CT
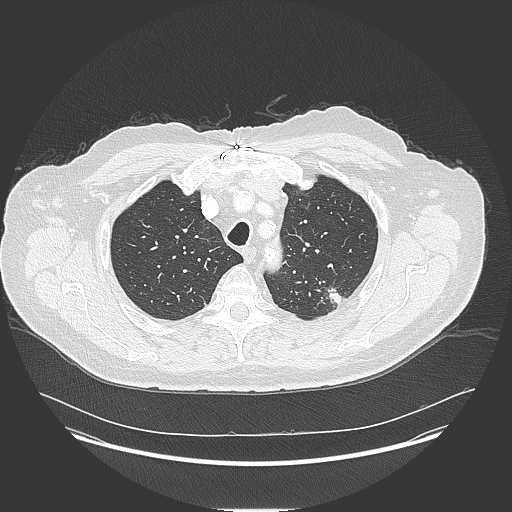

The lung tumor lies within 325,285,345,304.